CT image.

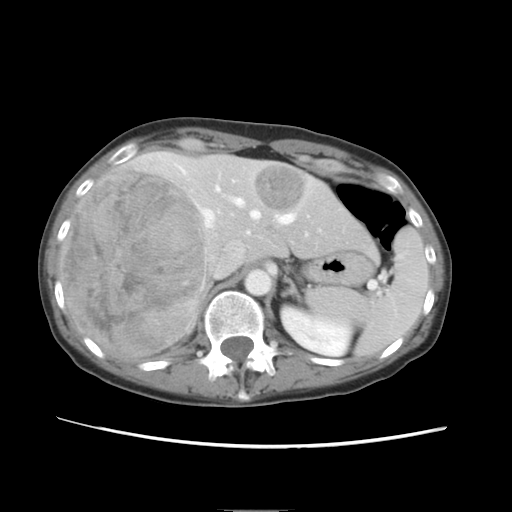

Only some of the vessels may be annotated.
Hepatic vessel: bounding box 202 209 213 226, 233 198 243 204, 175 164 185 172, 216 186 219 190, 251 210 259 217, 277 214 293 222.
Liver tumor: bounding box 254 164 305 211, 59 167 208 357.